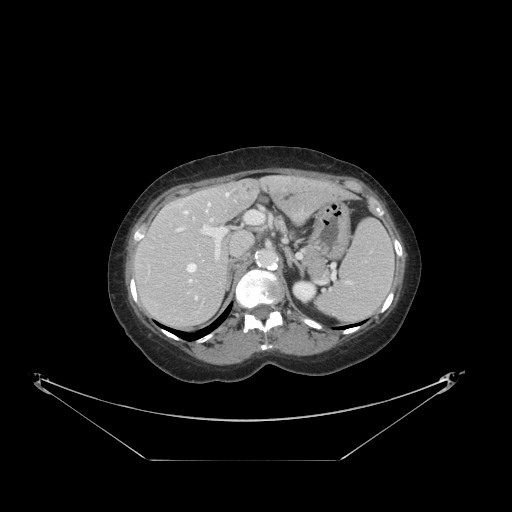 512x512 px. Computed tomography. Abdomen.

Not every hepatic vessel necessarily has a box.
11 hepatic vessel regions appear at 195,296,196,299; 189,280,191,282; 245,210,263,223; 226,193,228,195; 187,264,195,271; 210,218,213,221; 208,203,210,205; 201,224,226,258; 176,228,181,230; 183,211,187,213; 206,210,207,212.